CT scan slice. Field of view 407x407 mm. Slice 277/463.
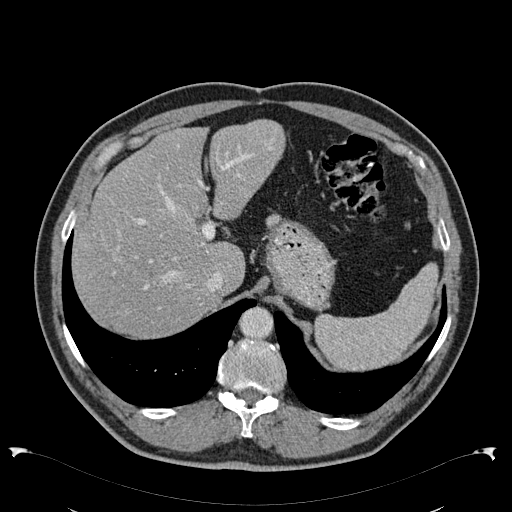

liver:
  - region(209, 120, 284, 220)
  - region(73, 126, 245, 336)